CT scan slice | 512x512

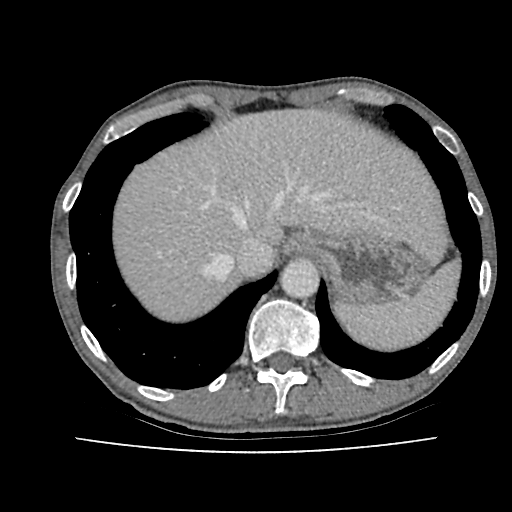 The liver is bounded by 112, 109, 449, 321.